Abdomen, Computed tomography, Image width 411 mm

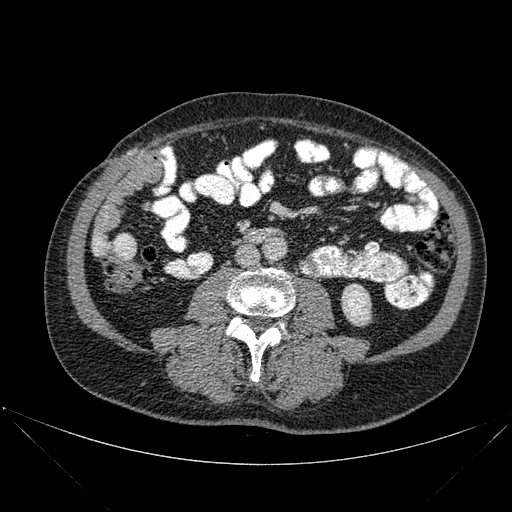
<segmentation>
  <kidney>rect(342, 284, 370, 325)</kidney>
  <bone>rect(227, 268, 294, 316); rect(226, 316, 284, 381)</bone>
</segmentation>